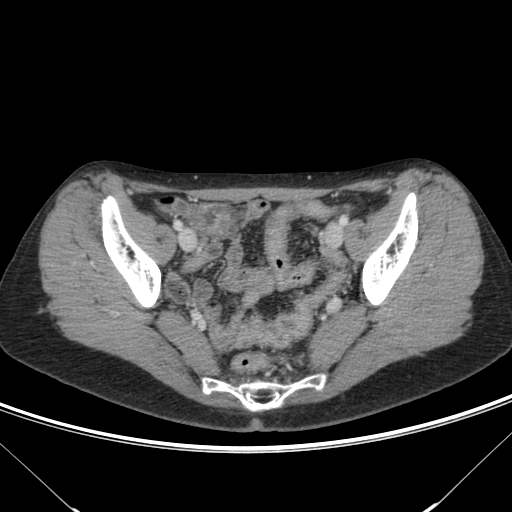

Computed tomography
Segmented structures:
• colon tumor: 235:300:312:348